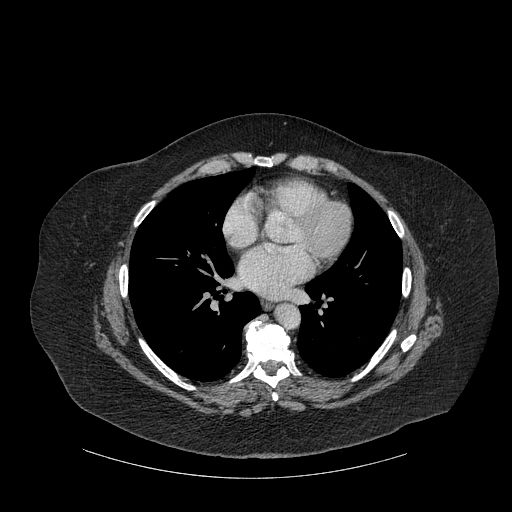
CT | 512x512 px
9 bone regions appear at bbox(139, 339, 194, 389); bbox(388, 211, 403, 237); bbox(254, 157, 272, 166); bbox(352, 330, 396, 380); bbox(134, 201, 154, 226); bbox(402, 268, 411, 296); bbox(230, 321, 300, 387); bbox(119, 265, 127, 296); bbox(401, 335, 415, 351). 2 lung regions are located at bbox(297, 188, 402, 377); bbox(129, 167, 259, 381).